Image size 512x512 | Slice index 148 | Field of view 400x400 mm | Pelvis | CT

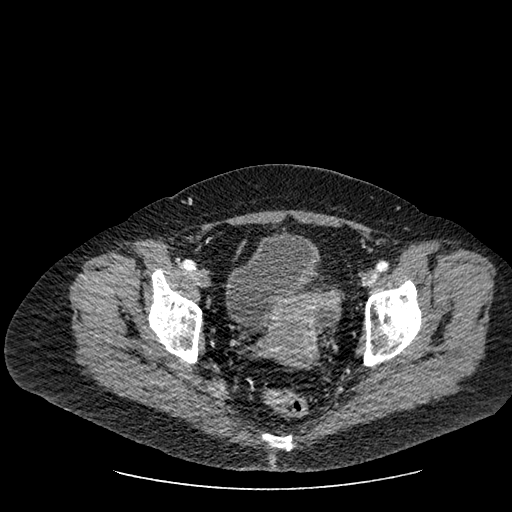 urinary_bladder:
  - region(229, 231, 314, 329)